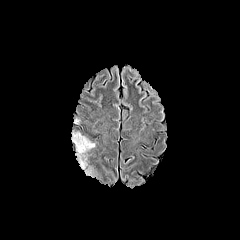
FLAIR MRI.
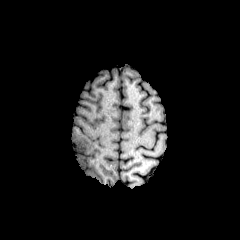
T1-weighted MRI.
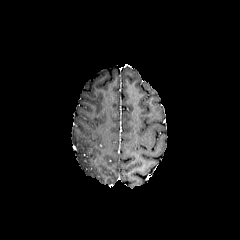
Same slice, post-contrast T1-weighted magnetic resonance.
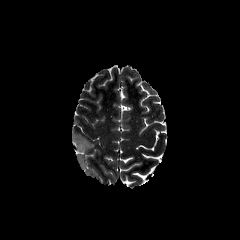
T2-weighted magnetic resonance of the same slice.
Brain.
Edema: bounding box (72, 132, 94, 169).